Computed tomography.

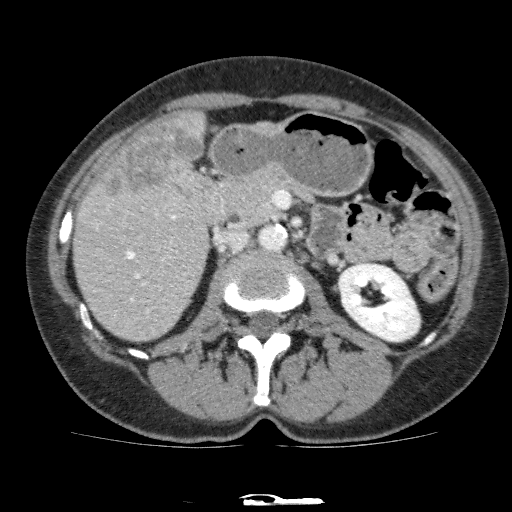 liver: (x1=256, y1=121, x2=276, y2=131), (x1=72, y1=175, x2=210, y2=342), (x1=178, y1=110, x2=208, y2=146) | hepatic lesion: (x1=99, y1=115, x2=205, y2=198) | kidney: (x1=339, y1=264, x2=419, y2=341)